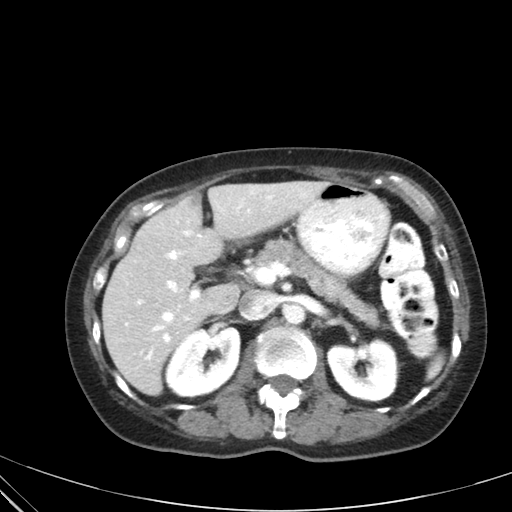
CT slice; 512x512 px; Abdomen
Pancreas — <box>253,239,381,327</box>.